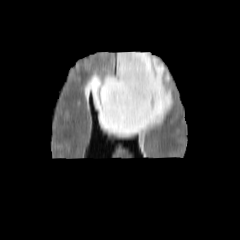
FLAIR MR image.
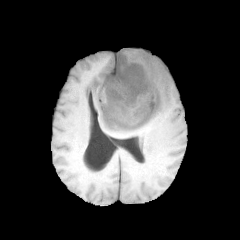
T1-weighted MRI of the same slice.
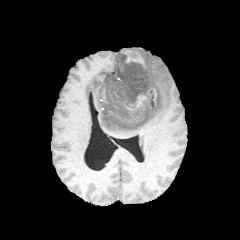
Post-contrast T1-weighted MR of the same slice.
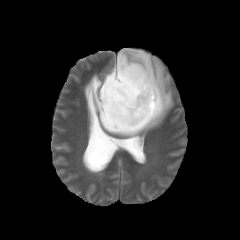
T2-weighted MRI of the same slice.
Head
<segmentation>
  <edema>90:48:173:136</edema>
  <enhancing_tumor>136:95:145:108, 127:55:143:64</enhancing_tumor>
  <non-enhancing_tumor_core>110:49:159:125</non-enhancing_tumor_core>
</segmentation>